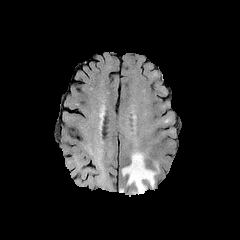
FLAIR magnetic resonance.
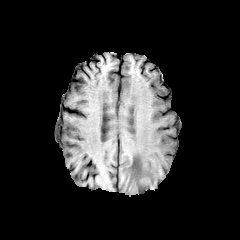
T1-weighted MR.
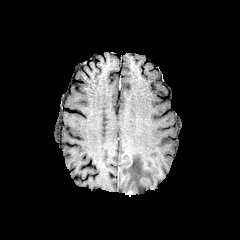
Post-contrast T1-weighted MRI of the same slice.
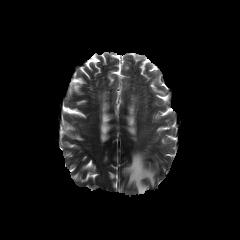
T2-weighted MR.
Brain.
{
  "edema": [
    "l=122, t=153, r=155, b=193"
  ]
}